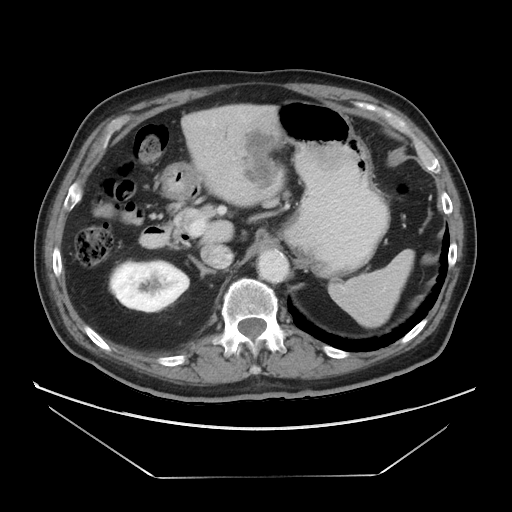 CT scan slice. 512x512.

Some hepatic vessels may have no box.
Liver tumor = region(246, 128, 278, 186).